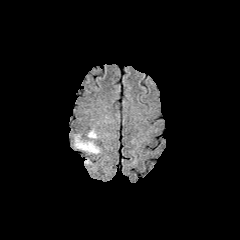
FLAIR MRI.
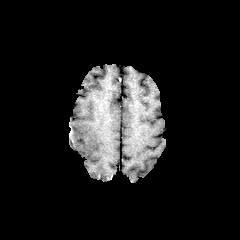
Same slice, T1-weighted MR.
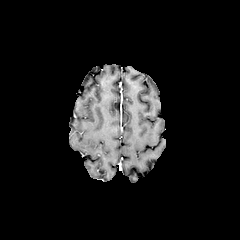
Post-contrast T1-weighted MR image of the same slice.
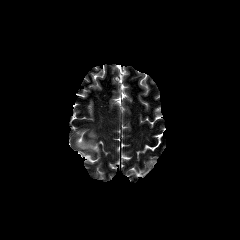
T2-weighted MR image.
Edema — bbox=[74, 129, 100, 164].